CT image | 512x512 | Field of view 393x393 mm

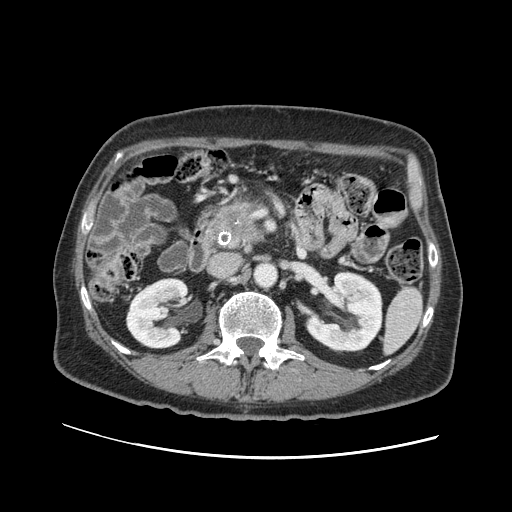

The pancreas is at box=[196, 194, 271, 254]. The pancreatic tumor is at box=[217, 205, 258, 240].